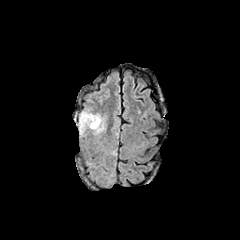
FLAIR MR image.
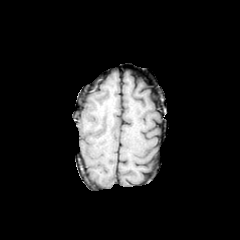
T1-weighted magnetic resonance.
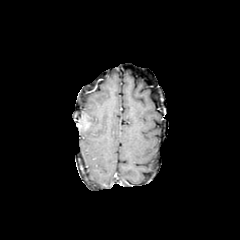
Post-contrast T1-weighted magnetic resonance.
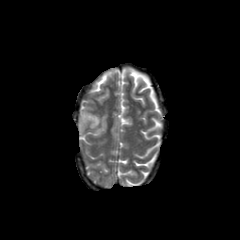
T2-weighted MRI of the same slice.
Head
The enhancing tumor is bounded by left=78, top=115, right=86, bottom=130. The edema appears at left=80, top=112, right=102, bottom=131.